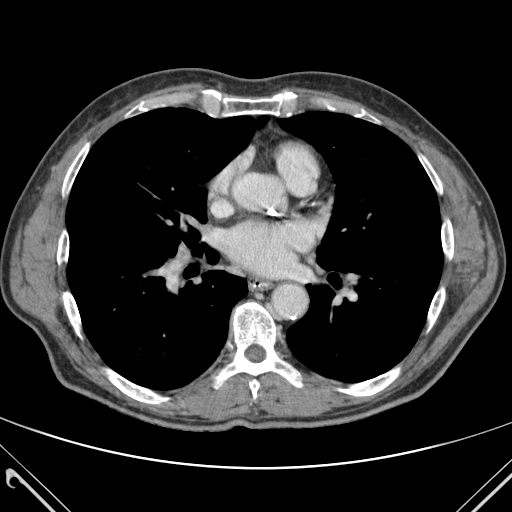 512x512 px | Computed tomography | Chest
Bone: <bbox>441, 220, 453, 258</bbox>, <bbox>63, 292, 80, 336</bbox>, <bbox>57, 229, 68, 269</bbox>, <bbox>107, 369, 168, 403</bbox>, <bbox>419, 156, 442, 193</bbox>, <bbox>126, 102, 163, 115</bbox>, <bbox>215, 302, 301, 388</bbox>, <bbox>338, 368, 399, 395</bbox>, <bbox>199, 90, 301, 115</bbox>, <bbox>249, 380, 259, 398</bbox>, <bbox>62, 144, 88, 194</bbox>, <bbox>326, 103, 377, 120</bbox>, <bbox>428, 288, 444, 329</bbox>.
Lung: <bbox>66, 107, 268, 389</bbox>, <bbox>279, 111, 442, 382</bbox>.